FLAIR MR.
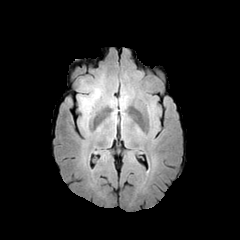
T1-weighted MR image.
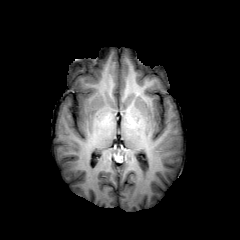
Post-contrast T1-weighted magnetic resonance.
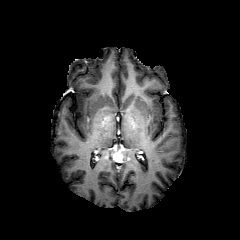
T2-weighted MR.
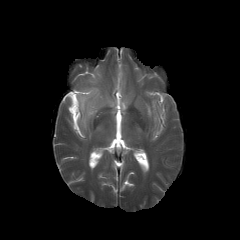
Head.
<segmentation>
  <edema>box(78, 86, 100, 126); box(147, 104, 155, 115); box(110, 90, 131, 112)</edema>
</segmentation>